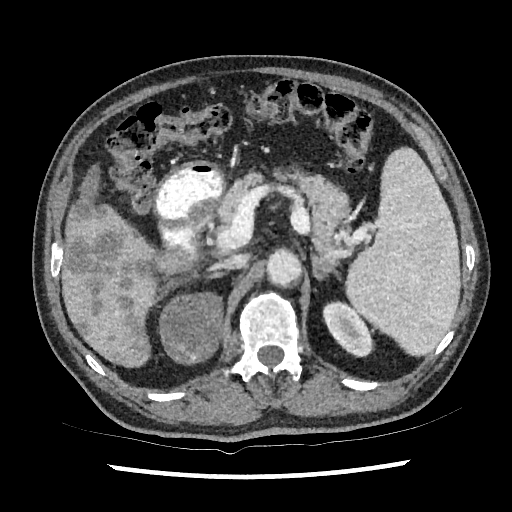

CT image. liver_lesion:
  - 70,167,108,219
  - 117,294,149,353
  - 105,335,116,343
  - 63,228,150,315
  - 74,317,90,336
kidney:
  - 323,302,371,356
liver:
  - 62,163,191,365